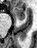

MR image, Medial temporal lobe
<segmentation>
  <anterior_hippocampus>14 7 25 20</anterior_hippocampus>
</segmentation>